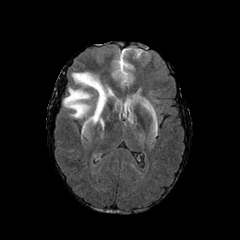
FLAIR magnetic resonance.
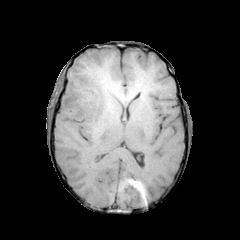
T1-weighted MR.
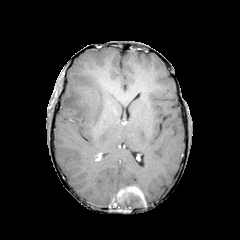
Same slice, post-contrast T1-weighted magnetic resonance.
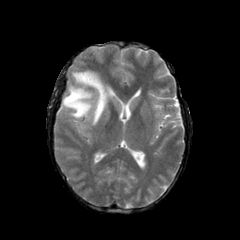
T2-weighted MRI of the same slice.
Head
- edema: bbox=[63, 71, 114, 125]